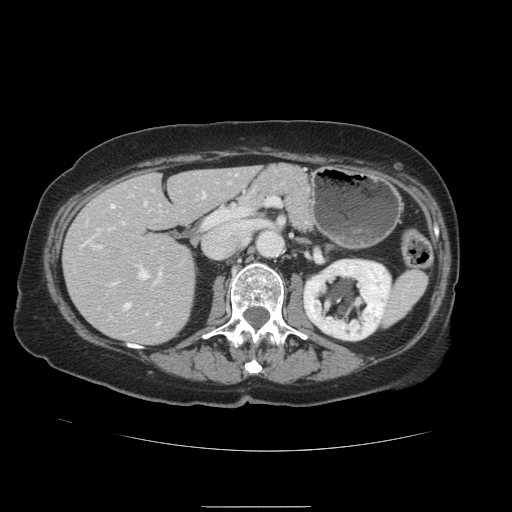

CT slice
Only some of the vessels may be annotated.
Hepatic vessel: <box>111,284,113,285</box>, <box>110,205,113,207</box>, <box>201,193,204,198</box>, <box>122,303,128,308</box>, <box>93,245,99,248</box>, <box>155,280,157,282</box>, <box>138,269,146,278</box>, <box>143,202,145,204</box>, <box>159,272,160,276</box>.